Brain, 240x240
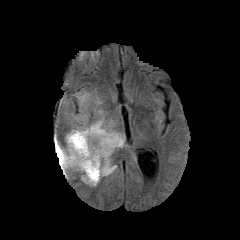
FLAIR MR image.
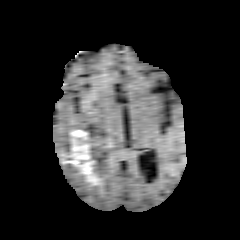
T1-weighted MRI.
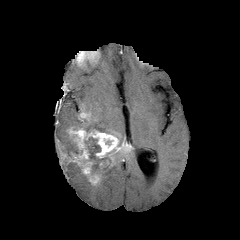
Post-contrast T1-weighted MR.
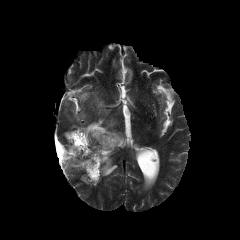
T2-weighted MRI.
4 edema regions are located at 70 118 124 139, 64 152 116 186, 87 138 99 159, 60 132 73 149. 2 non-enhancing tumor core regions are bounded by 61 136 82 159, 91 154 101 174. 2 enhancing tumor regions are bounded by 67 128 127 184, 58 144 67 164.